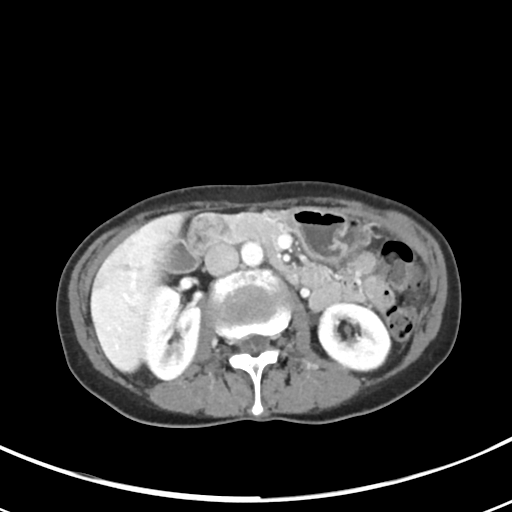
Computed tomography.

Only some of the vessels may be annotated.
• liver tumor: 98 245 151 313